CT; Field of view 335x335 mm; Slice index 216 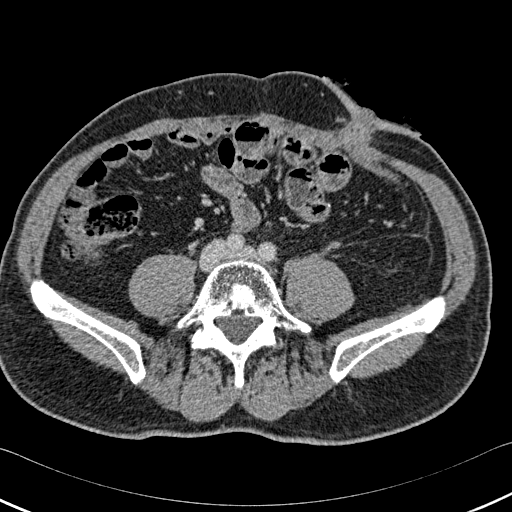

3 bone regions are bounded by [330, 298, 444, 382], [177, 259, 311, 388], [31, 281, 145, 383].